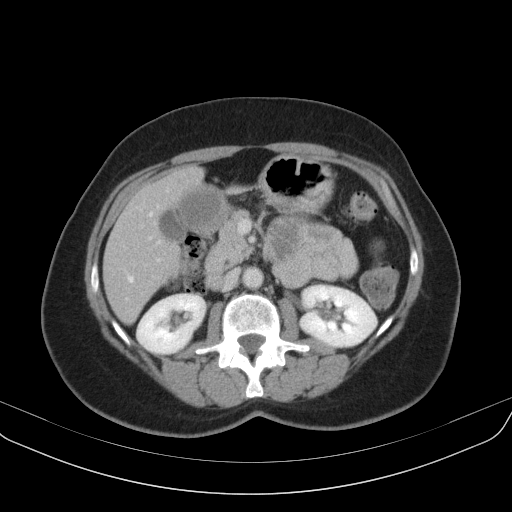 512x512 px; CT scan slice
The pancreas is at rect(205, 209, 252, 276).